MRI slice. Hippocampus. Slice index 14.

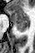
The anterior hippocampus is bounded by x1=6, y1=9, x2=28, y2=25. The posterior hippocampus is located at x1=15, y1=26, x2=28, y2=31.